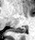
Hippocampus; MRI
<segmentation>
  <posterior_hippocampus>l=10, t=26, r=25, b=33</posterior_hippocampus>
</segmentation>